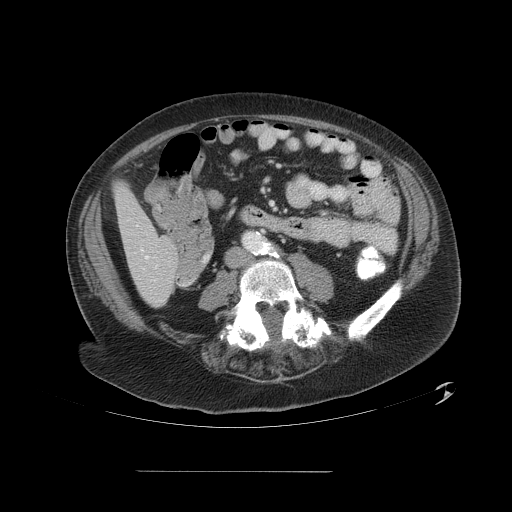

CT image; Liver; 512x512
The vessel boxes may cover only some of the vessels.
<segmentation>
  <hepatic_vessel>(left=155, top=265, right=156, bottom=268), (left=153, top=279, right=155, bottom=280), (left=141, top=248, right=143, bottom=251), (left=145, top=256, right=148, bottom=258)</hepatic_vessel>
</segmentation>